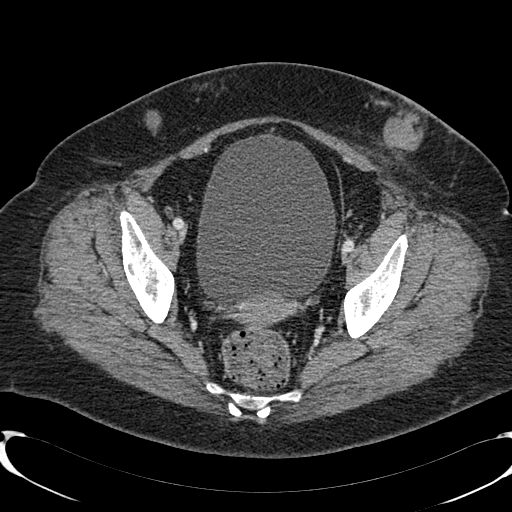 512x512 px; Computed tomography
urinary bladder: box(197, 134, 335, 302)